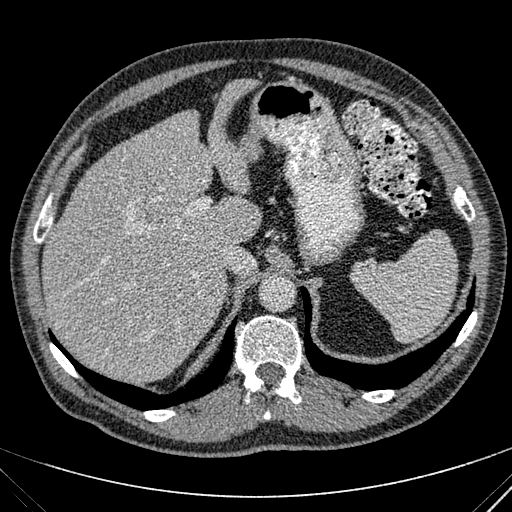 CT slice
Annotated regions:
- liver: x1=44, y1=79, x2=260, y2=380